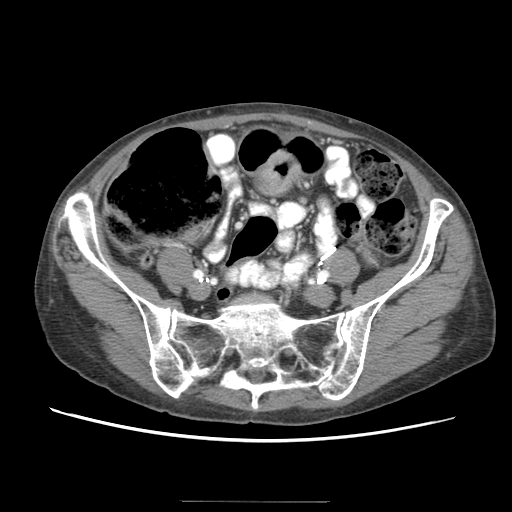

CT scan slice

The colon tumor is at l=253, t=150, r=300, b=197.